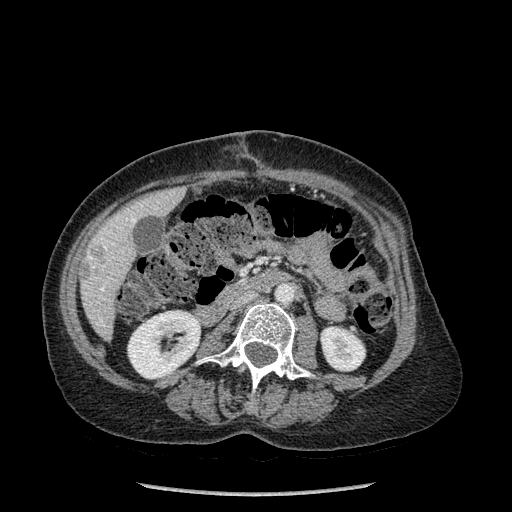

CT; 512x512

<segmentation>
  <bone>(left=197, top=301, right=312, bottom=409)</bone>
  <liver>(left=80, top=187, right=185, bottom=340)</liver>
  <kidney>(left=128, top=311, right=200, bottom=378), (left=321, top=327, right=364, bottom=370)</kidney>
  <focal_liver_lesion>(left=80, top=261, right=89, bottom=278), (left=91, top=246, right=104, bottom=263)</focal_liver_lesion>
</segmentation>